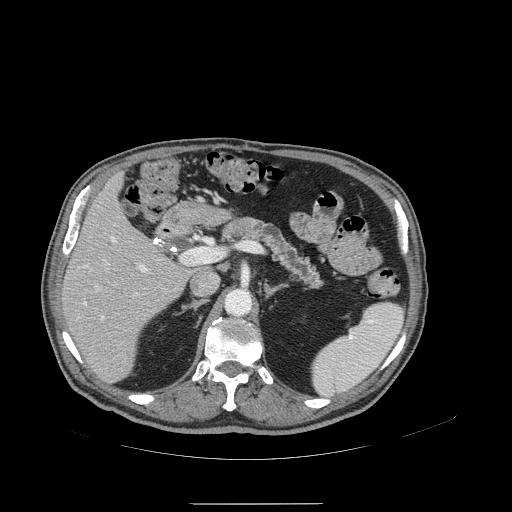 CT
Pancreatic tumor: x1=224 y1=218 x2=252 y2=237.
Pancreas: x1=219 y1=214 x2=329 y2=293.